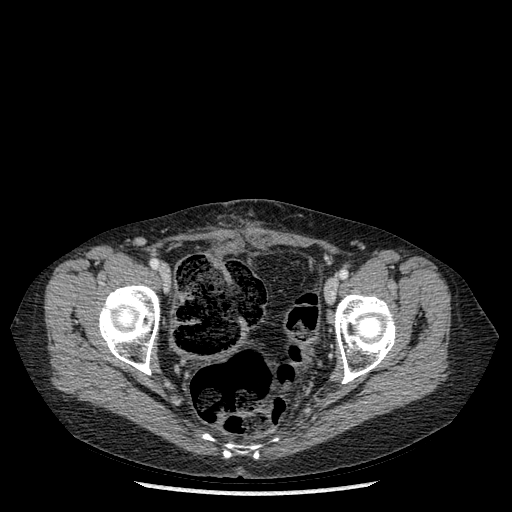

CT image
Bone = region(202, 433, 214, 441); region(223, 443, 260, 458); region(334, 292, 395, 383); region(98, 284, 159, 375).